Slice 20 of 76. 512x512 px. Computed tomography. 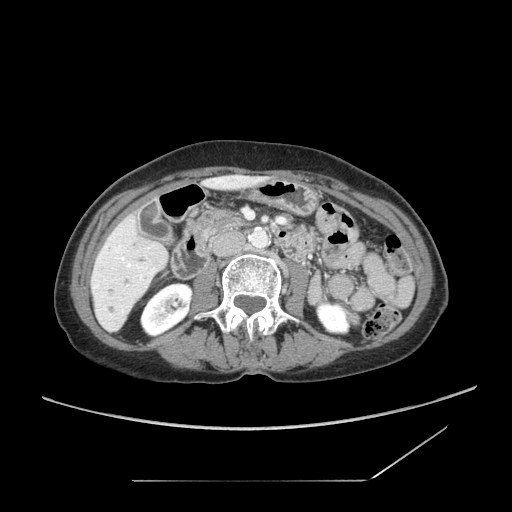

The pancreatic tumor is bounded by {"x1": 202, "y1": 210, "x2": 230, "y2": 229}. The pancreas is located at {"x1": 195, "y1": 215, "x2": 243, "y2": 242}.